Slice 59/155 | Brain
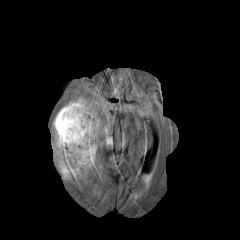
FLAIR MR.
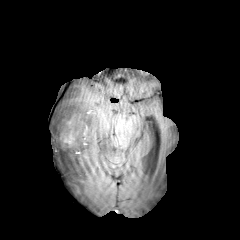
T1-weighted MRI.
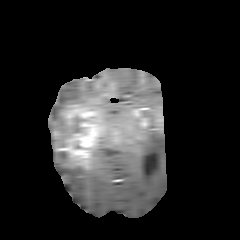
Post-contrast T1-weighted magnetic resonance.
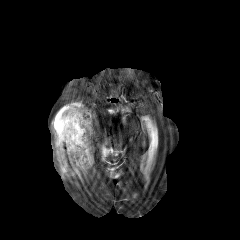
Same slice, T2-weighted MRI.
2 non-enhancing tumor core regions are located at x1=55, y1=151, x2=68, y2=163; x1=52, y1=111, x2=65, y2=132. The enhancing tumor is bounded by x1=53, y1=103, x2=100, y2=164. 3 edema regions appear at x1=51, y1=135, x2=98, y2=181; x1=98, y1=123, x2=112, y2=147; x1=50, y1=97, x2=96, y2=131.